512x512 px, Computed tomography, Field of view 400 mm wide, 0.80 mm slice spacing, Slice index 464 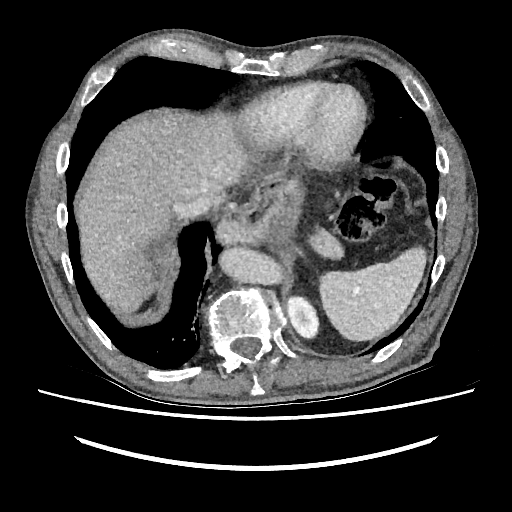
kidney:
  - bbox(288, 297, 317, 337)
hepatic_lesion:
  - bbox(122, 224, 174, 293)
liver:
  - bbox(78, 113, 251, 312)